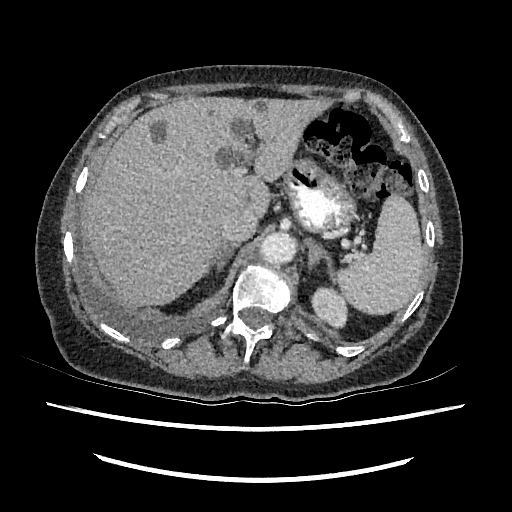

CT image. 512x512 px. Liver. 4 focal liver lesion regions appear at region(254, 101, 264, 110); region(216, 147, 250, 169); region(153, 122, 164, 142); region(231, 119, 251, 139). The kidney is located at region(312, 288, 353, 327). The liver appears at region(89, 98, 329, 303).